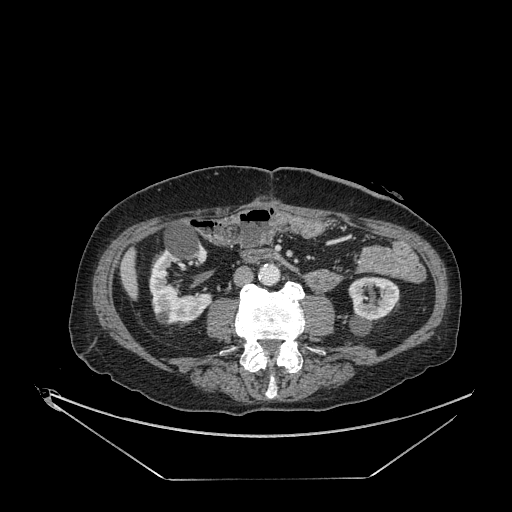
Abdomen. Computed tomography. The liver is bounded by [121,249,136,298]. 3 kidney regions are located at [349,277,398,320], [150,250,211,322], [195,246,206,262].